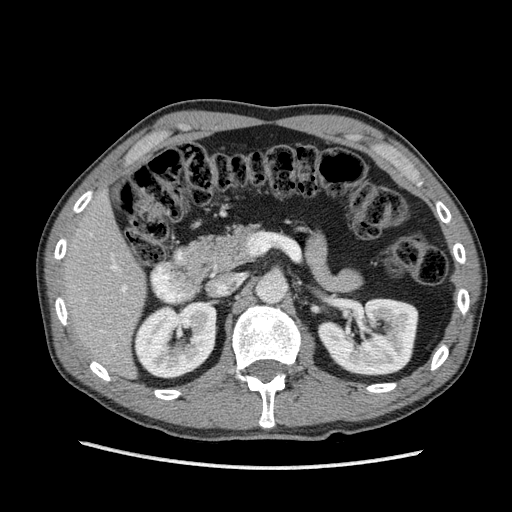
Abdomen. CT image.

{
  "kidney": [
    "box(319, 299, 416, 373)",
    "box(136, 303, 215, 376)"
  ],
  "liver": [
    "box(61, 191, 147, 379)"
  ]
}